CT slice | 512x512

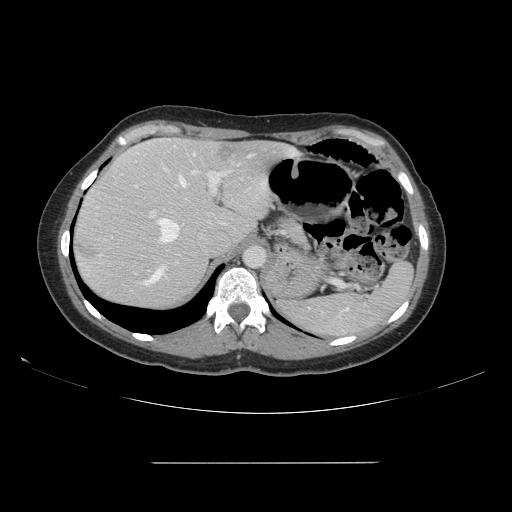 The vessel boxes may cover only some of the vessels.
9 hepatic vessel regions are located at {"x1": 157, "y1": 218, "x2": 178, "y2": 231}, {"x1": 159, "y1": 234, "x2": 176, "y2": 242}, {"x1": 179, "y1": 175, "x2": 186, "y2": 186}, {"x1": 207, "y1": 171, "x2": 225, "y2": 192}, {"x1": 135, "y1": 185, "x2": 137, "y2": 187}, {"x1": 247, "y1": 155, "x2": 252, "y2": 157}, {"x1": 192, "y1": 170, "x2": 198, "y2": 173}, {"x1": 143, "y1": 267, "x2": 167, "y2": 285}, {"x1": 150, "y1": 211, "x2": 155, "y2": 217}. 2 liver tumor regions appear at {"x1": 218, "y1": 145, "x2": 238, "y2": 161}, {"x1": 75, "y1": 240, "x2": 97, "y2": 260}.